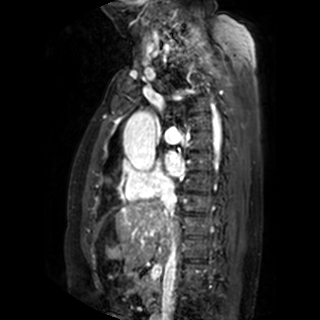 MR image.
Left atrium at 166,152,183,175.